FLAIR MRI.
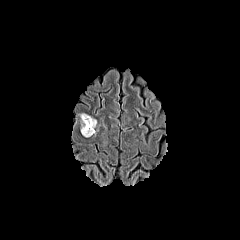
T1-weighted MRI.
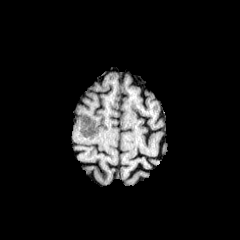
Post-contrast T1-weighted MR.
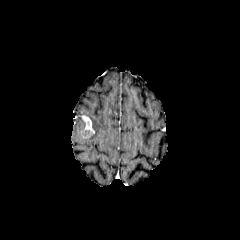
T2-weighted MRI.
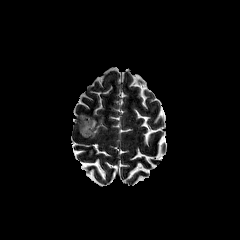
<segmentation>
  <non-enhancing_tumor_core><box>80,115,93,137</box></non-enhancing_tumor_core>
  <edema><box>76,113,99,136</box></edema>
  <enhancing_tumor><box>82,116,94,133</box></enhancing_tumor>
</segmentation>